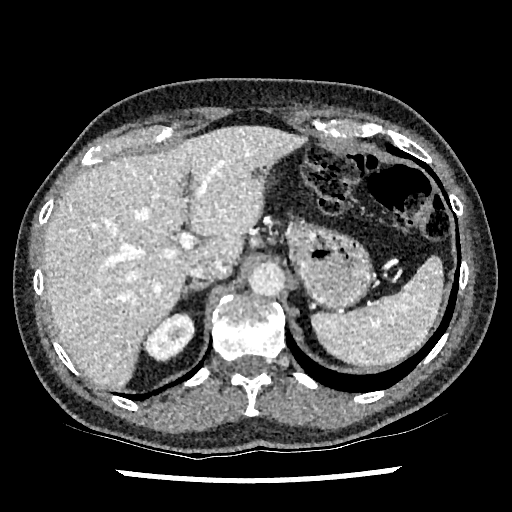
CT.
Annotated regions:
• focal liver lesion: 251:165:267:178
• kidney: 146:316:193:358
• liver: 44:125:307:388